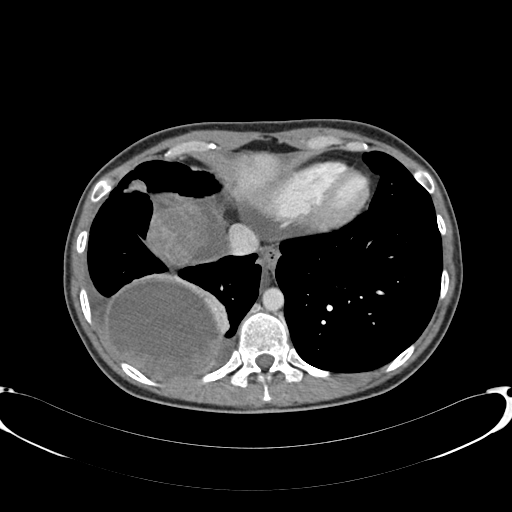

CT image | Abdomen
The liver lies within [234,155,280,199]. The hepatic lesion is bounded by [246,157,252,167].